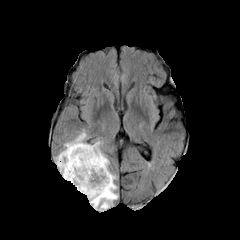
FLAIR MR image.
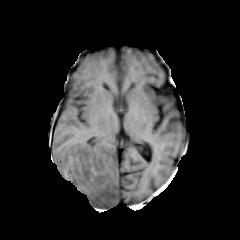
Same slice, T1-weighted MRI.
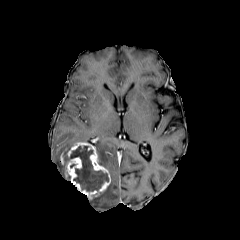
Post-contrast T1-weighted MR image of the same slice.
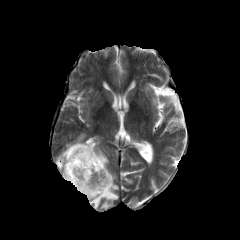
T2-weighted MR of the same slice.
240x240 px. Brain.
enhancing_tumor:
  - bbox(65, 142, 110, 199)
non-enhancing_tumor_core:
  - bbox(70, 146, 108, 190)
edema:
  - bbox(55, 132, 94, 180)
  - bbox(88, 138, 117, 210)